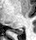

36x40 | MRI | Medial temporal lobe
Segmented structures:
* posterior hippocampus: 11,29,23,34